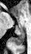

MRI slice

Posterior hippocampus = (11,29,24,45).